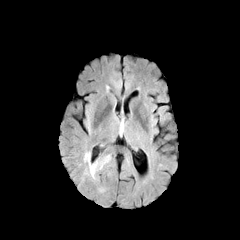
FLAIR MR image.
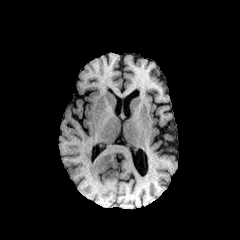
Same slice, T1-weighted MRI.
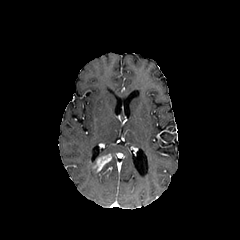
Same slice, post-contrast T1-weighted MR image.
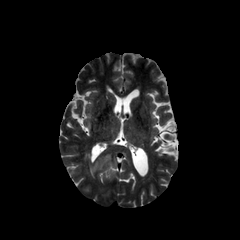
T2-weighted MRI of the same slice.
• enhancing tumor: <box>91,153,111,172</box>
• edema: <box>83,151,97,180</box>